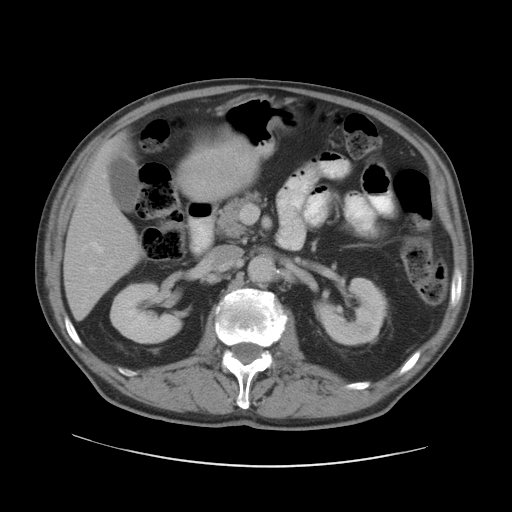

512x512 px, CT

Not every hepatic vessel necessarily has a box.
3 hepatic vessel regions appear at left=89, top=267, right=94, bottom=272; left=90, top=242, right=102, bottom=252; left=102, top=174, right=105, bottom=177. The liver tumor is at left=180, top=139, right=256, bottom=201.